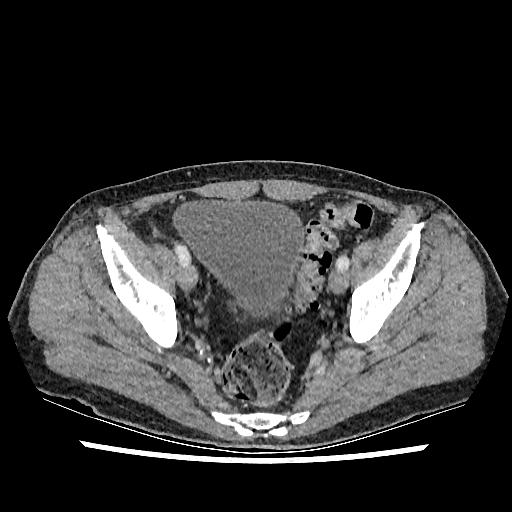
Lower abdomen. CT slice. 512x512 px.

<segmentation>
  <urinary_bladder>[178, 199, 306, 319]</urinary_bladder>
</segmentation>